CT slice; Slice index 339; Field of view 380x380 mm

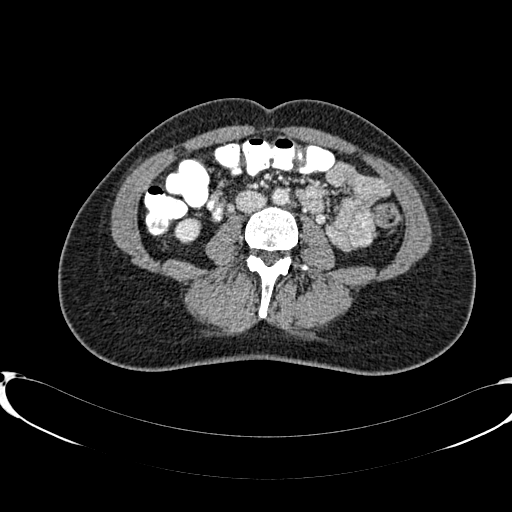

kidney: left=177, top=222, right=194, bottom=239